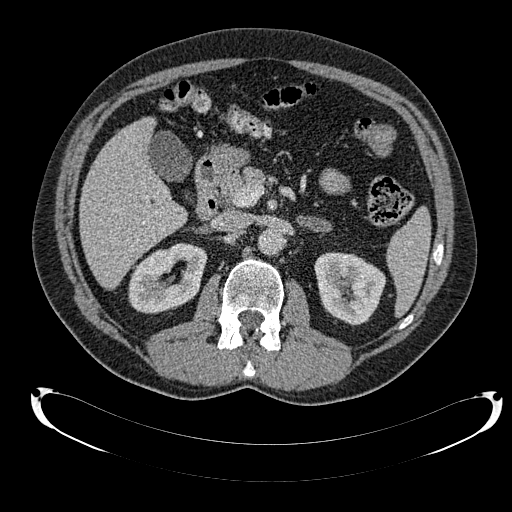 CT image.

Liver — bbox=[79, 118, 186, 288].
Kidney — bbox=[129, 244, 206, 312]; bbox=[315, 253, 385, 324].